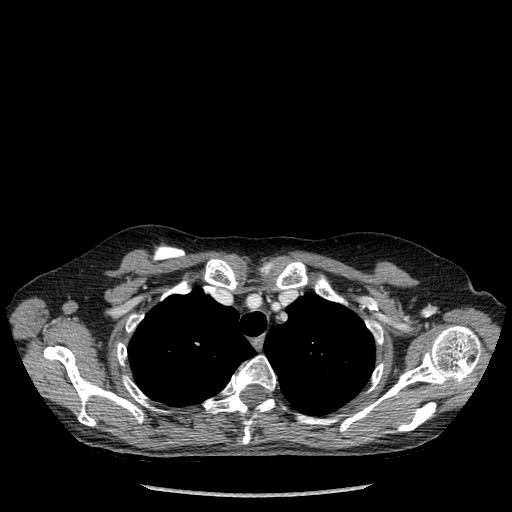

512x512 px. Chest. Computed tomography. 14 bone regions appear at [203,355,275,444], [116,342,126,365], [126,314,143,332], [276,261,307,293], [261,261,274,273], [297,414,337,424], [161,281,189,300], [368,363,383,391], [315,276,343,302], [398,402,435,431], [204,258,237,293], [43,346,160,426], [365,319,383,344], [340,326,481,431]. 2 lung regions are bounded by [264,293,374,415], [128,287,266,406].